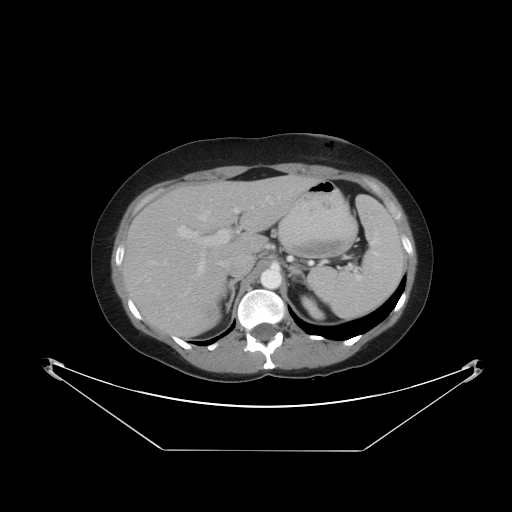 512x512 px, Computed tomography

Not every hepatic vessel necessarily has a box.
hepatic vessel: bbox(193, 259, 204, 277); bbox(199, 229, 230, 245); bbox(278, 197, 279, 198); bbox(218, 261, 227, 265); bbox(262, 196, 272, 206); bbox(178, 225, 197, 238); bbox(199, 211, 209, 220); bbox(166, 307, 168, 309); bbox(147, 279, 149, 281); bbox(250, 206, 253, 208); bbox(201, 253, 203, 255); bbox(232, 208, 239, 212); bbox(211, 218, 212, 219)